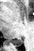

MRI slice
Posterior hippocampus at 9, 39, 23, 46.